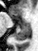 Medial temporal lobe, MRI, 38x51 px
Posterior hippocampus — <bbox>14, 26, 30, 40</bbox>.
Anterior hippocampus — <bbox>23, 23, 29, 25</bbox>.